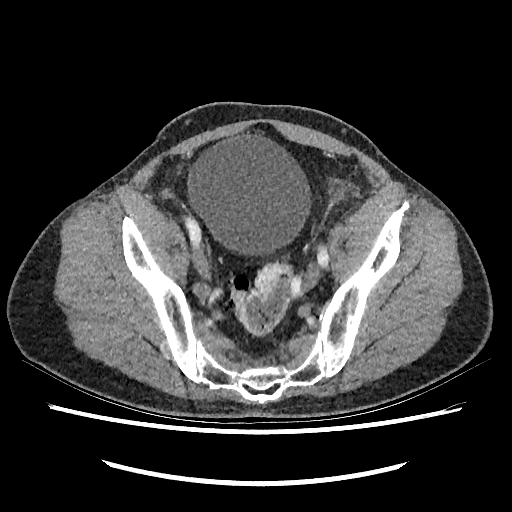 Lower abdomen; CT image
Annotated regions:
* urinary bladder: (187,131,311,256)